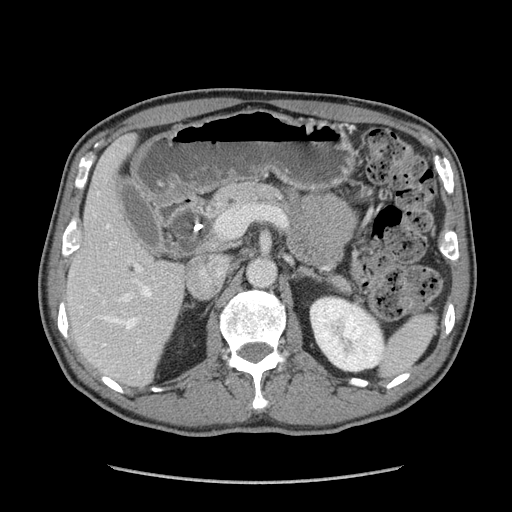

Abdomen. Computed tomography. Image size 512x512.
The pancreatic tumor lies within {"x1": 173, "y1": 211, "x2": 215, "y2": 251}. The pancreas appears at {"x1": 163, "y1": 180, "x2": 285, "y2": 261}.